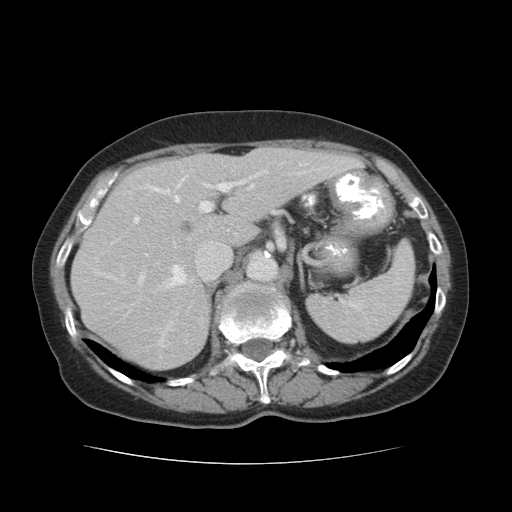
Abdomen, CT image

The liver is located at x1=72, y1=148, x2=357, y2=369. 2 lung regions are located at x1=326, y1=264, x2=436, y2=372; x1=84, y1=340, x2=163, y2=382. The hepatic lesion appears at x1=181, y1=221, x2=191, y2=232. 12 bone regions are bounded by x1=65, y1=215, x2=87, y2=246; x1=169, y1=378, x2=194, y2=385; x1=435, y1=287, x2=445, y2=316; x1=109, y1=368, x2=133, y2=385; x1=65, y1=298, x2=76, y2=340; x1=317, y1=365, x2=338, y2=374; x1=387, y1=353, x2=411, y2=374; x1=427, y1=230, x2=443, y2=257; x1=410, y1=197, x2=428, y2=220; x1=210, y1=280, x2=309, y2=403; x1=383, y1=165, x2=397, y2=183; x1=55, y1=248, x2=69, y2=275.